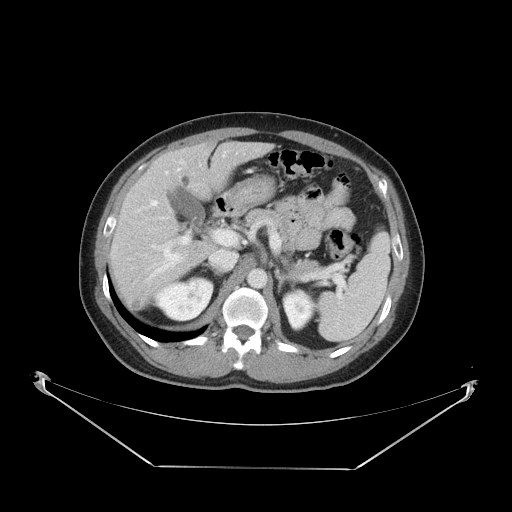 512x512 px | Liver | CT
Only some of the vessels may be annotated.
hepatic_vessel:
  - (x1=152, y1=246, x2=155, y2=247)
  - (x1=158, y1=253, x2=178, y2=269)
  - (x1=160, y1=242, x2=172, y2=254)
  - (x1=151, y1=201, x2=156, y2=205)